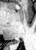 MRI. Hippocampus.

The posterior hippocampus is located at box=[14, 41, 18, 43].